FLAIR MR image.
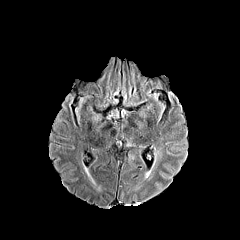
T1-weighted MR image.
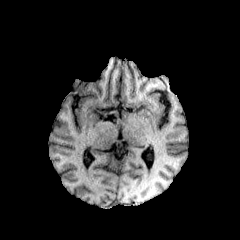
Post-contrast T1-weighted magnetic resonance.
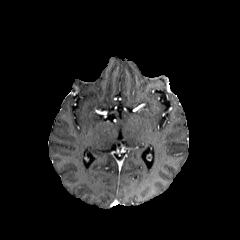
T2-weighted MRI.
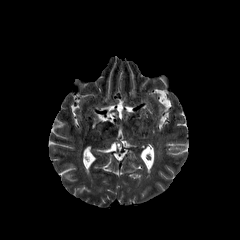
Edema = x1=145, y1=147, x2=159, y2=178.